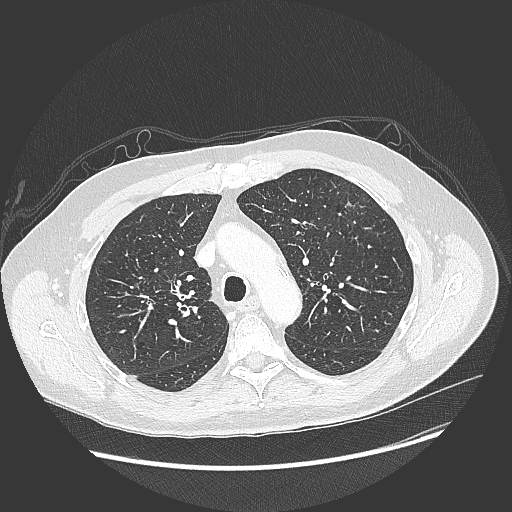
CT

lung tumor: l=134, t=282, r=140, b=289